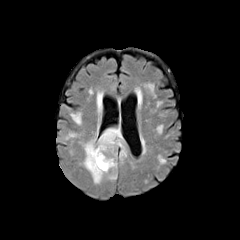
FLAIR magnetic resonance.
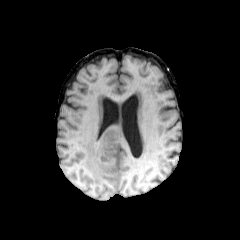
Same slice, T1-weighted MR image.
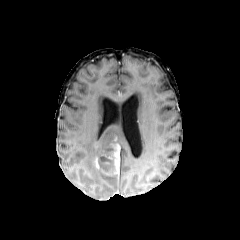
Post-contrast T1-weighted magnetic resonance.
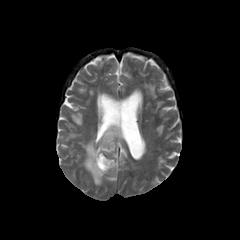
Same slice, T2-weighted MR.
2 edema regions appear at 79, 103, 127, 184; 65, 131, 78, 140. The non-enhancing tumor core is at 96, 142, 120, 173. 2 enhancing tumor regions are located at 93, 157, 99, 169; 102, 144, 120, 178.